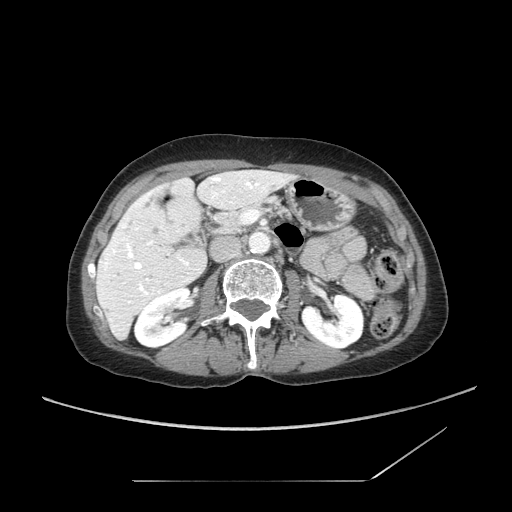 CT; Abdomen
Findings:
• pancreas: bbox=[208, 197, 291, 234]